FLAIR MR image.
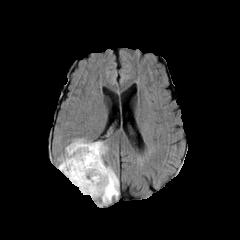
T1-weighted MRI.
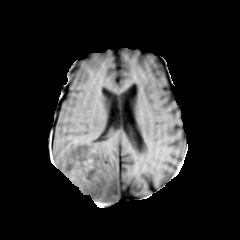
Post-contrast T1-weighted MRI.
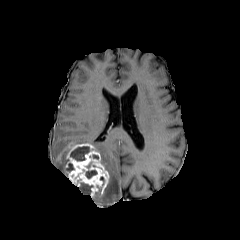
T2-weighted MR image.
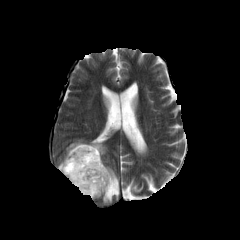
non-enhancing_tumor_core:
  - x1=86, y1=170, x2=97, y2=178
  - x1=70, y1=146, x2=89, y2=160
enhancing_tumor:
  - x1=65, y1=143, x2=109, y2=197
edema:
  - x1=58, y1=145, x2=69, y2=177
  - x1=88, y1=141, x2=107, y2=163
  - x1=71, y1=139, x2=86, y2=143
  - x1=79, y1=184, x2=90, y2=193
  - x1=100, y1=164, x2=119, y2=203